Computed tomography
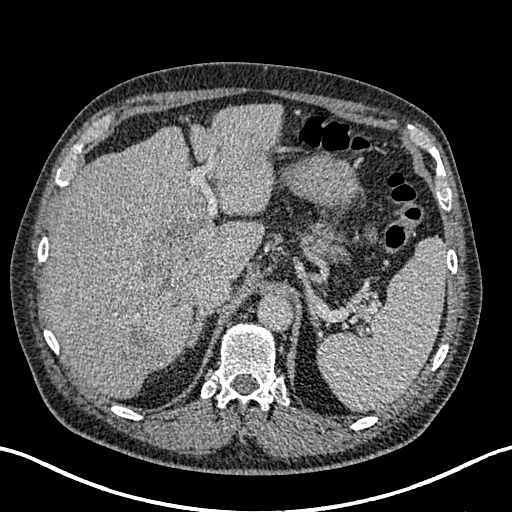 hepatic_lesion:
  - (139,217,213,310)
  - (121,329,162,378)
  - (230,151,263,183)
liver:
  - (191,104,283,214)
  - (45,126,264,398)